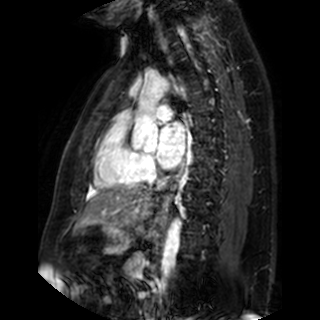 MR. Cardiac.
The left atrium is at l=156, t=122, r=185, b=168.